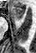 Magnetic resonance, Medial temporal lobe

The anterior hippocampus lies within box=[11, 7, 24, 19].